Slice 120/836 | Image width 344 mm | Pelvis | CT scan slice

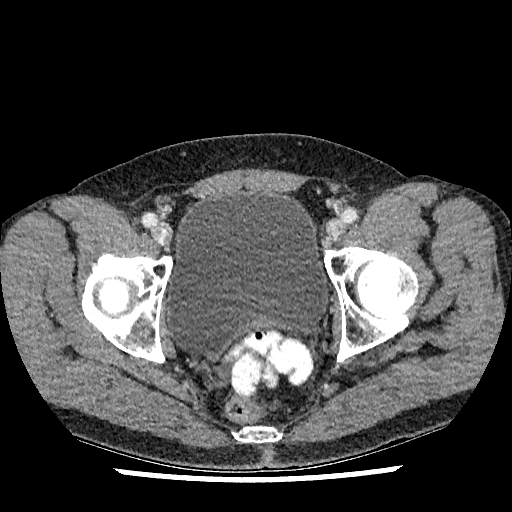

Segmented structures:
- urinary bladder: [x1=165, y1=192, x2=328, y2=355]